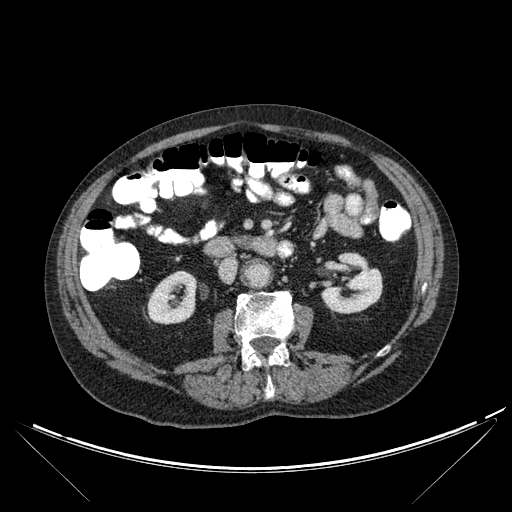

CT.
Bone = 265 378 274 397, 235 291 293 368.
Kidney = 148 271 196 323, 322 253 382 313.